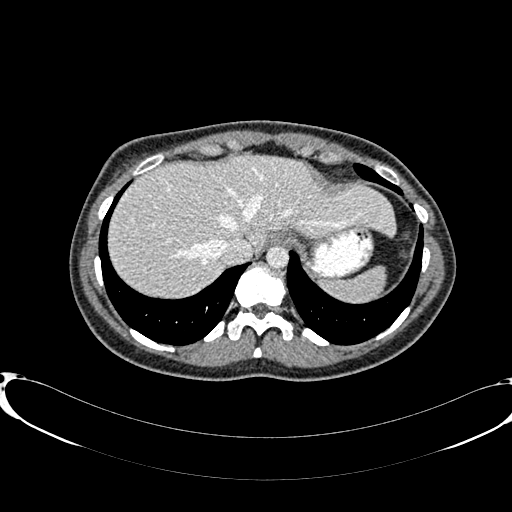

Abdomen. CT scan slice.
Liver: bounding box (left=108, top=155, right=395, bottom=296).